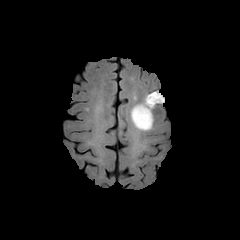
FLAIR MR.
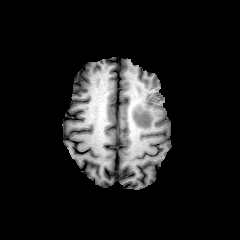
T1-weighted magnetic resonance of the same slice.
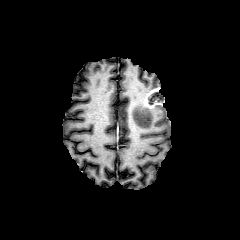
Post-contrast T1-weighted MR.
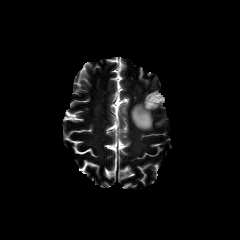
T2-weighted MR of the same slice.
Brain
The edema is located at (130, 99, 154, 131). The non-enhancing tumor core is bounded by (148, 92, 163, 104). The enhancing tumor is at (144, 88, 164, 109).